Abdomen. Computed tomography. Field of view 500 mm wide, 5.00 mm slice spacing. 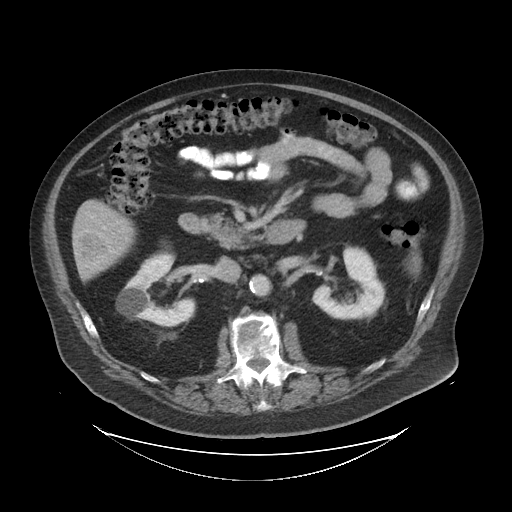

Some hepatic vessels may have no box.
The liver tumor is bounded by (left=78, top=234, right=106, bottom=261).